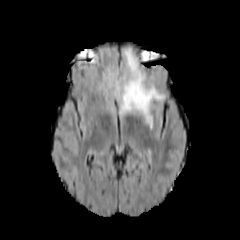
FLAIR MRI.
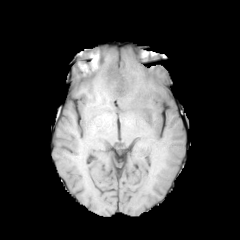
T1-weighted MR image.
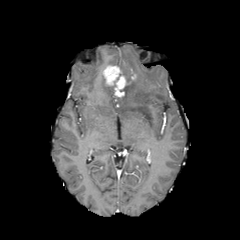
Post-contrast T1-weighted MRI.
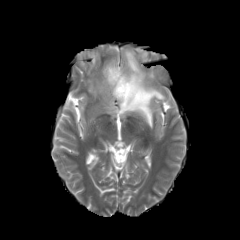
T2-weighted MRI.
Image size 240x240, Head
{
  "edema": [
    "117,48,165,128",
    "96,78,106,88"
  ],
  "enhancing_tumor": [
    "102,65,129,97"
  ],
  "non-enhancing_tumor_core": [
    "120,85,129,98"
  ]
}